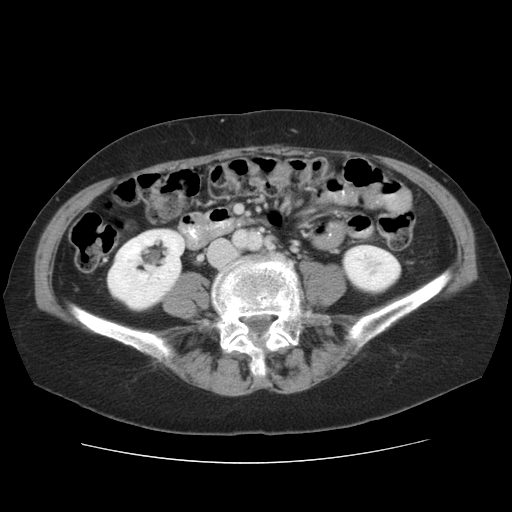

Abdomen | Computed tomography

Kidney: 108, 230, 184, 307; 344, 246, 399, 293.
Bone: 346, 271, 450, 349; 71, 305, 174, 367; 211, 251, 302, 386; 201, 319, 209, 326.